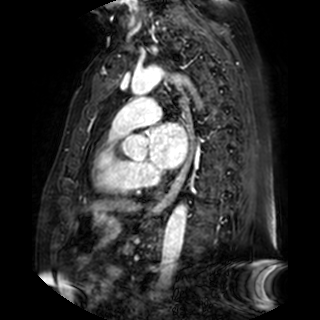
320x320. MR. The left atrium is located at 149,123,187,168.